Slice 359 of 677 | Image size 512x512 | Abdomen | Computed tomography
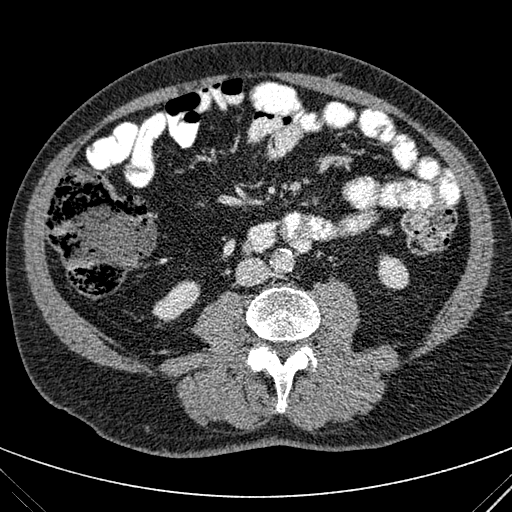

Kidney: box=[153, 281, 199, 320]; box=[378, 255, 408, 288].